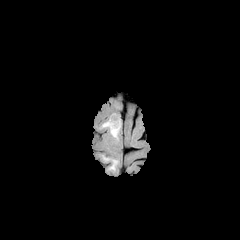
FLAIR MRI.
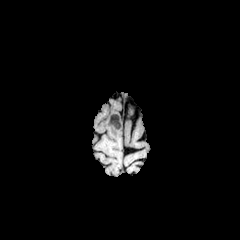
T1-weighted MRI.
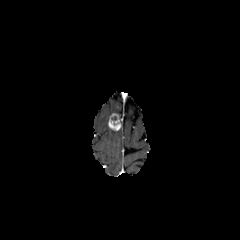
Same slice, post-contrast T1-weighted MR image.
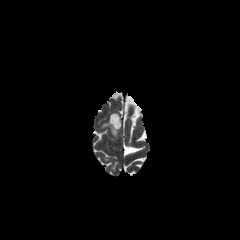
T2-weighted MR image.
Head, 240x240 px
enhancing_tumor:
  - (left=108, top=112, right=122, bottom=130)
edema:
  - (left=109, top=129, right=119, bottom=140)